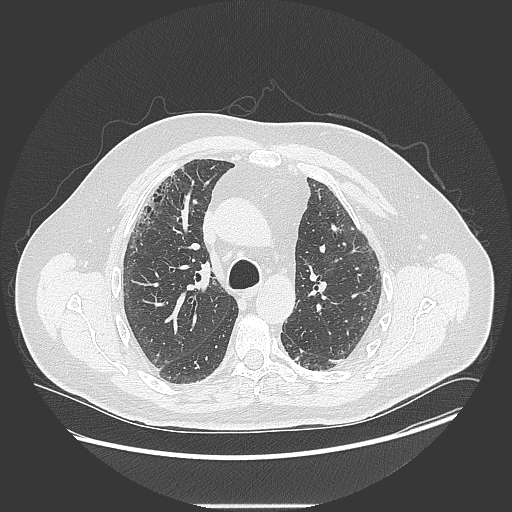

Lung; CT image; 512x512 px

lung_tumor:
  - bbox=[281, 333, 302, 364]
  - bbox=[302, 359, 310, 367]